FLAIR magnetic resonance.
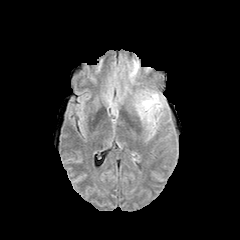
T1-weighted MR image.
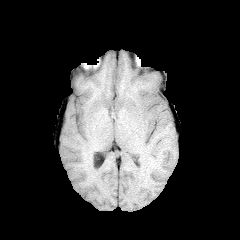
Post-contrast T1-weighted magnetic resonance.
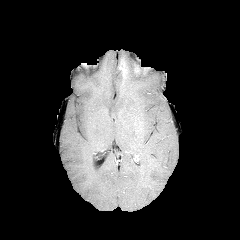
T2-weighted MRI.
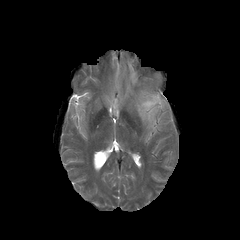
240x240
Edema — x1=136, y1=90, x2=163, y2=132.